Liver, Computed tomography
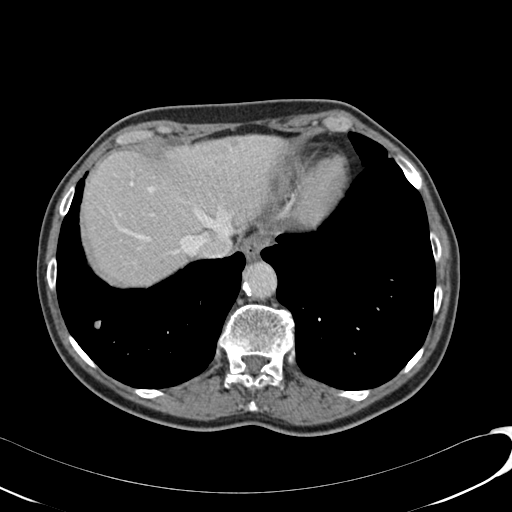

* liver: 83, 136, 287, 284
* hepatic lesion: 229, 139, 237, 146; 215, 144, 226, 151